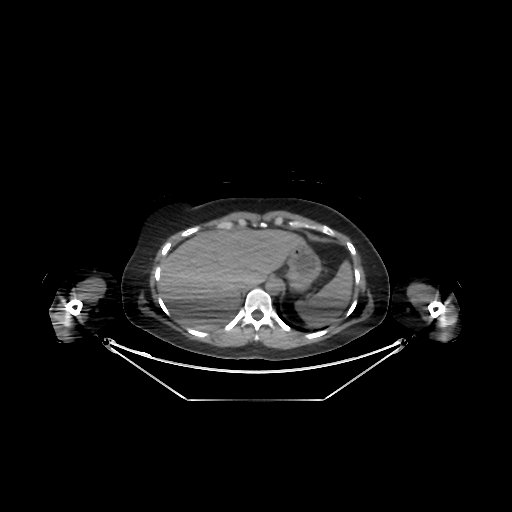
Abdomen; CT

liver:
  - [157,223,305,334]